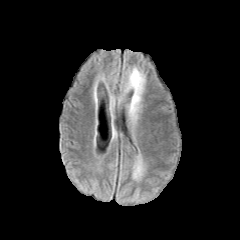
FLAIR magnetic resonance.
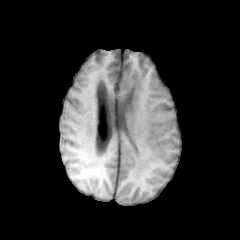
Same slice, T1-weighted MR image.
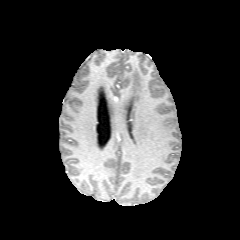
Post-contrast T1-weighted MRI.
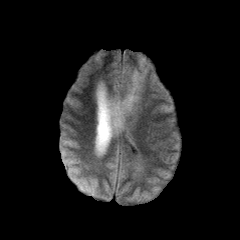
T2-weighted MR.
Brain.
Edema — (x1=118, y1=67, x2=145, y2=123), (x1=133, y1=156, x2=143, y2=178).